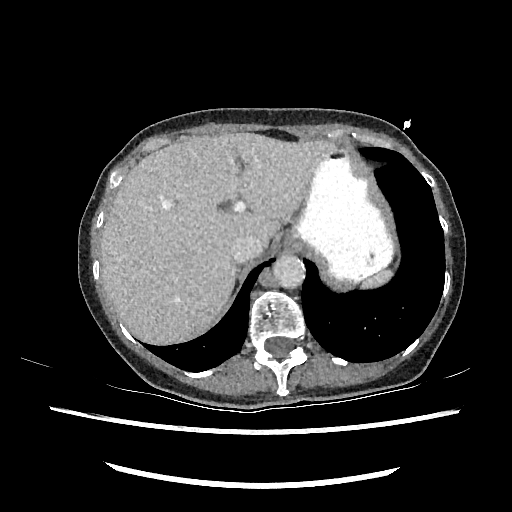 Image size 512x512. Liver. CT scan slice.
Liver at bbox(102, 133, 328, 342).